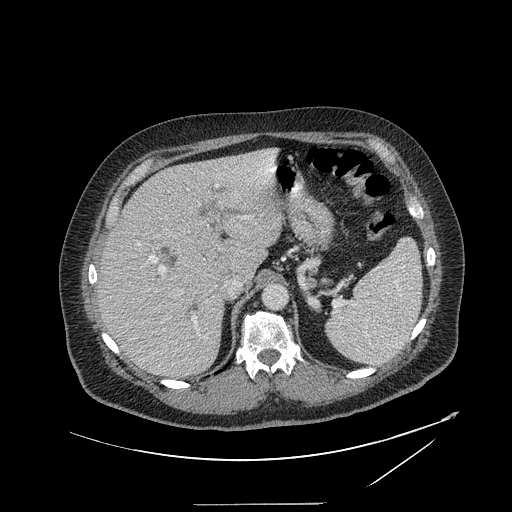
Abdomen, CT image
Annotated regions:
• pancreas: 321, 277, 331, 285